Abdomen. Image width 404 mm. Slice 57/97. CT. 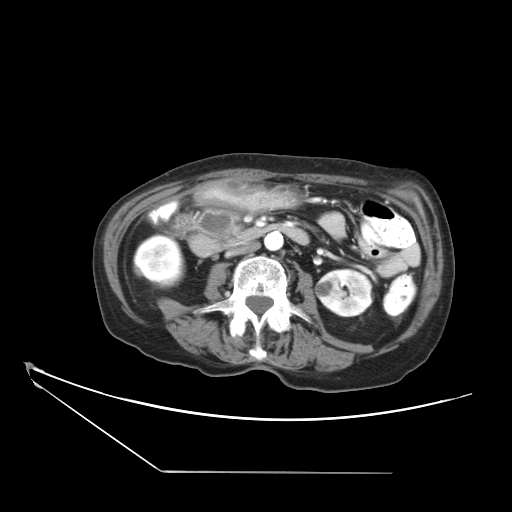
The pancreas is located at 195, 207, 243, 245. The pancreatic tumor is at 200, 212, 230, 233.